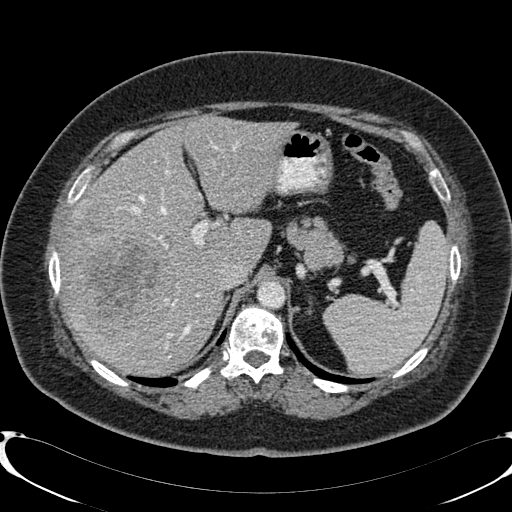
Image size 512x512; CT
Liver: bounding box l=62, t=115, r=296, b=372.
Liver lesion: bounding box l=66, t=211, r=173, b=332.